FLAIR MR.
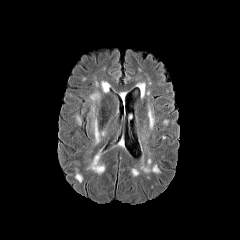
T1-weighted MRI.
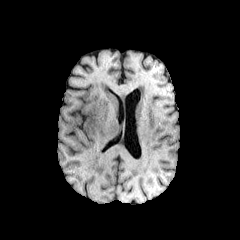
Post-contrast T1-weighted MR.
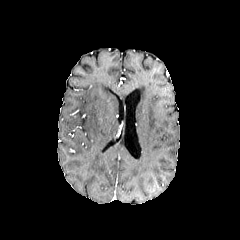
T2-weighted magnetic resonance.
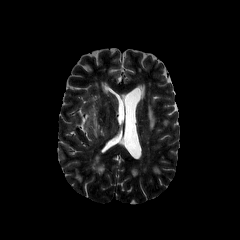
Brain.
Edema — 94, 121, 99, 142.